Head; Slice index 49
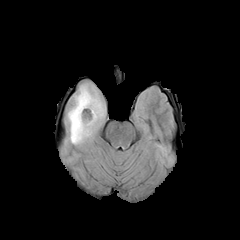
FLAIR magnetic resonance.
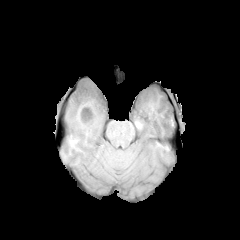
T1-weighted MR image.
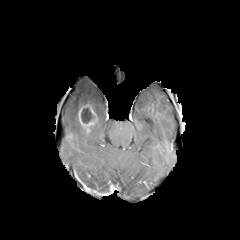
Post-contrast T1-weighted MR of the same slice.
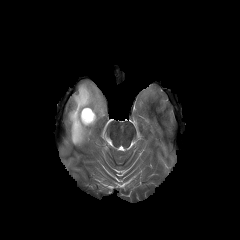
Same slice, T2-weighted MR image.
The enhancing tumor appears at {"x1": 79, "y1": 108, "x2": 96, "y2": 134}. The non-enhancing tumor core appears at {"x1": 81, "y1": 105, "x2": 97, "y2": 123}. The edema is bounded by {"x1": 65, "y1": 82, "x2": 106, "y2": 145}.